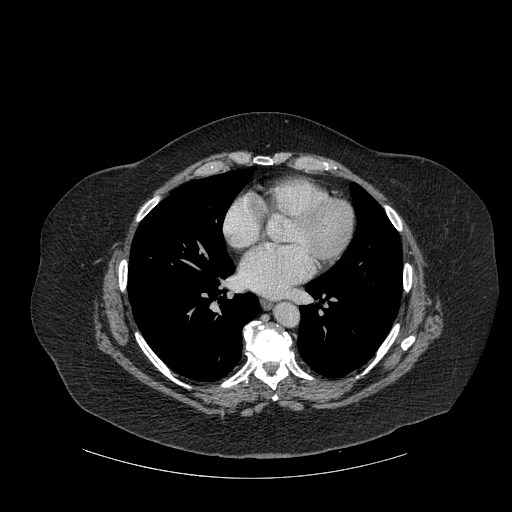

Thorax. Computed tomography.
Bone at 221 321 312 389, 119 260 127 290, 254 157 272 164, 403 264 411 291, 385 206 401 230, 137 197 158 221, 135 333 189 387, 401 336 414 349, 362 324 399 374.
Lung at 297 187 402 377, 128 167 259 381.